CT slice | Field of view 373 mm wide, 0.80 mm slice spacing 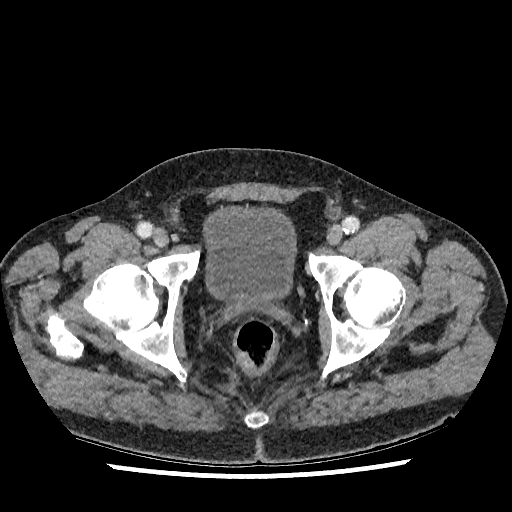
* urinary bladder: (203,207,296,309)